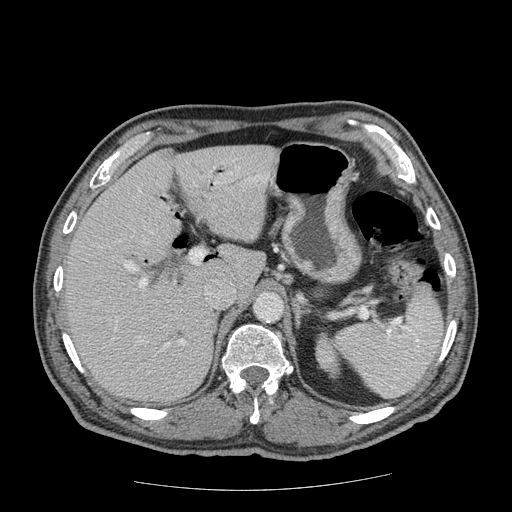
Abdomen; CT image
Segmented structures:
• pancreas: bbox(342, 282, 375, 304)